Abdomen. Image width 480 mm. CT image. Slice 33 of 46. 512x512.
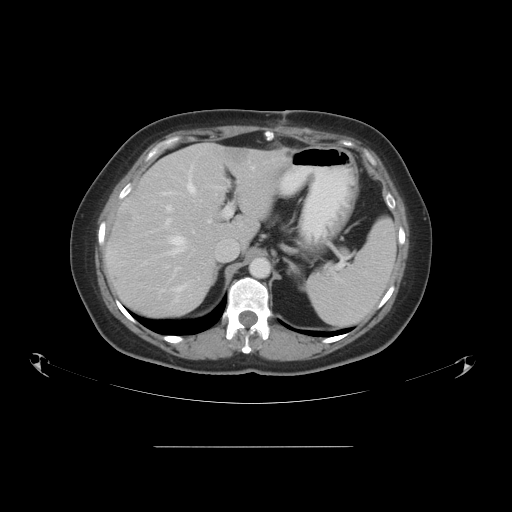

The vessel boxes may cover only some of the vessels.
{"liver_tumor": ["rect(115, 207, 136, 239)"], "hepatic_vessel": ["rect(193, 230, 194, 232)", "rect(162, 191, 176, 194)", "rect(175, 286, 183, 291)", "rect(188, 163, 195, 193)", "rect(164, 218, 171, 228)", "rect(167, 204, 171, 210)", "rect(166, 265, 169, 267)", "rect(200, 200, 201, 205)", "rect(208, 219, 211, 222)", "rect(223, 207, 232, 216)", "rect(168, 236, 186, 255)", "rect(108, 251, 115, 253)", "rect(171, 267, 180, 278)", "rect(250, 166, 254, 169)"]}